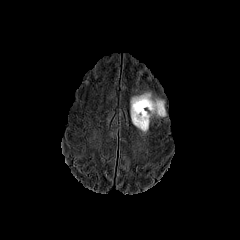
FLAIR magnetic resonance.
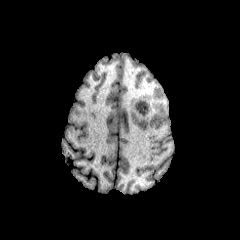
Same slice, T1-weighted MR image.
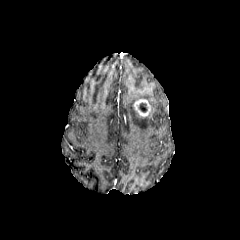
Post-contrast T1-weighted MR image.
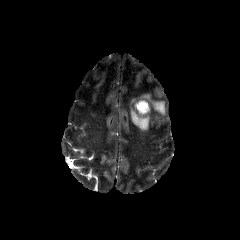
T2-weighted MR.
240x240 | Head
{"enhancing_tumor": ["(left=134, top=98, right=150, bottom=116)"], "edema": ["(left=130, top=92, right=165, bottom=130)"], "non-enhancing_tumor_core": ["(left=139, top=102, right=147, bottom=112)"]}